Slice 413/816. 512x512. CT slice.

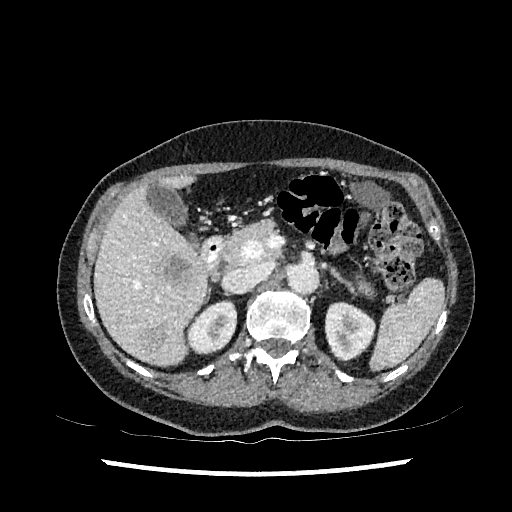 2 kidney regions are located at l=189, t=302, r=236, b=352; l=326, t=303, r=374, b=359. 2 hepatic lesion regions appear at l=146, t=325, r=167, b=353; l=162, t=256, r=193, b=288. 2 liver regions are located at l=161, t=177, r=192, b=187; l=94, t=185, r=205, b=364.